Field of view 400 mm wide, 1.37 mm slice spacing, Slice index 102, MRI slice, 320x320 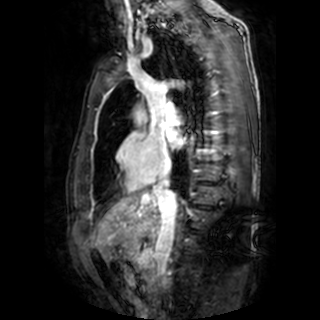
Left atrium at x1=166, y1=130, x2=186, y2=146.